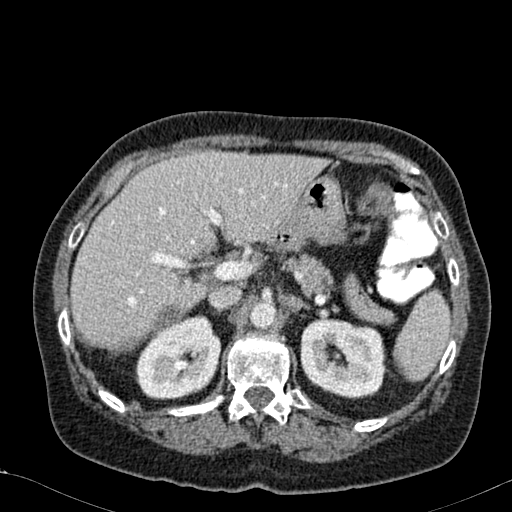

512x512 px, Computed tomography

Liver at (left=71, top=154, right=329, bottom=351).
Focal liver lesion at (left=152, top=305, right=180, bottom=329).
Kidney at (left=301, top=319, right=384, bottom=397), (left=137, top=316, right=220, bottom=398).